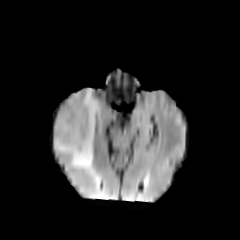
FLAIR MRI.
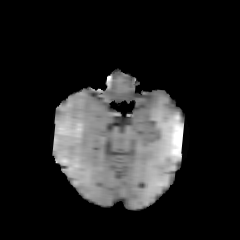
T1-weighted MR of the same slice.
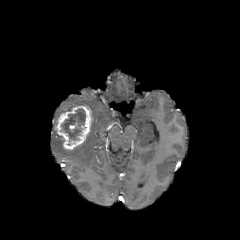
Post-contrast T1-weighted magnetic resonance of the same slice.
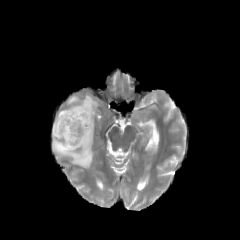
T2-weighted MR.
240x240 px.
Findings:
• edema: x1=53 y1=89 x2=101 y2=170
• non-enhancing tumor core: x1=59 y1=108 x2=86 y2=141
• enhancing tumor: x1=55 y1=104 x2=92 y2=150